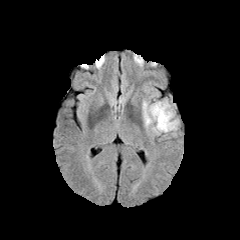
FLAIR magnetic resonance.
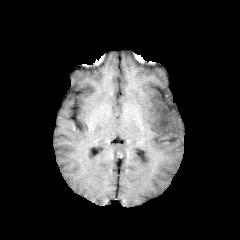
T1-weighted MRI.
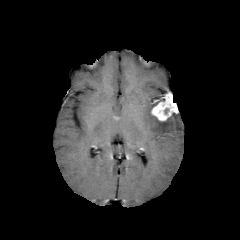
Same slice, post-contrast T1-weighted MRI.
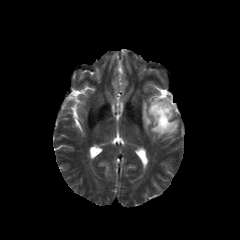
T2-weighted magnetic resonance.
Head.
The edema appears at 143:102:178:134. The enhancing tumor is at 150:93:177:121.